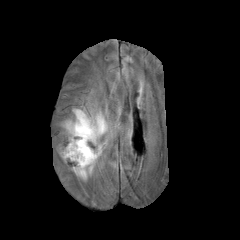
FLAIR MR.
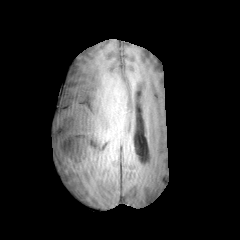
Same slice, T1-weighted magnetic resonance.
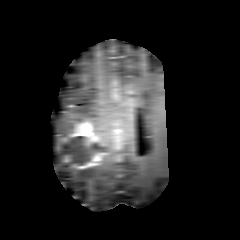
Post-contrast T1-weighted magnetic resonance.
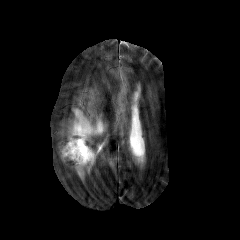
T2-weighted magnetic resonance of the same slice.
enhancing tumor: (left=71, top=121, right=103, bottom=144), (left=79, top=153, right=103, bottom=168) | non-enhancing tumor core: (left=59, top=130, right=104, bottom=170) | edema: (left=74, top=169, right=91, bottom=179), (left=62, top=108, right=107, bottom=136)